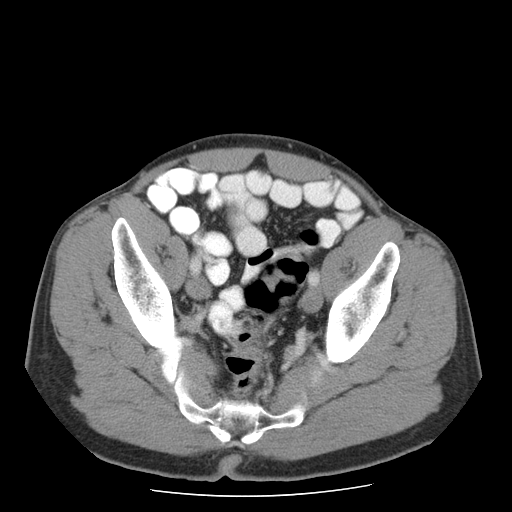 CT. 512x512 px.
- colon tumor: (x1=229, y1=327, x2=262, y2=377)